Abdomen. Field of view 449x449 mm. CT image.

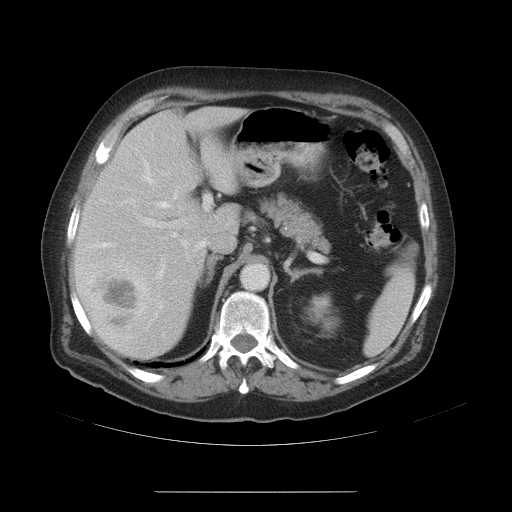
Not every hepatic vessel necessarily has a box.
Findings:
• liver tumor: l=80, t=268, r=162, b=355
• hepatic vessel: l=91, t=243, r=108, b=247; l=172, t=232, r=176, b=236; l=143, t=162, r=152, b=183; l=160, t=202, r=168, b=207; l=194, t=241, r=205, b=250; l=130, t=199, r=133, b=201; l=174, t=190, r=176, b=198; l=181, t=240, r=187, b=247; l=157, t=264, r=163, b=277; l=204, t=195, r=210, b=210; l=144, t=219, r=186, b=227; l=162, t=255, r=162, b=259